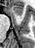 Hippocampus; Magnetic resonance

The anterior hippocampus appears at 11:5:22:15.